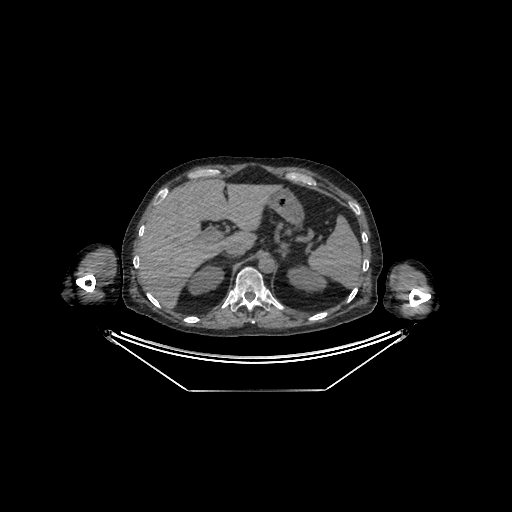 CT.
• liver: x1=136, y1=176, x2=281, y2=308
• kidney: x1=287, y1=265, x2=326, y2=292; x1=187, y1=265, x2=224, y2=294